Computed tomography, Liver 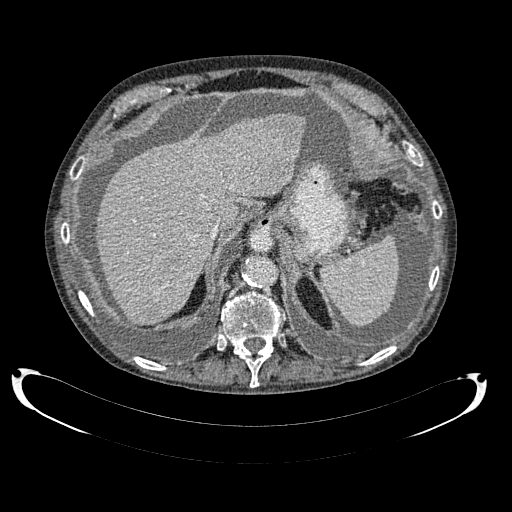

2 focal liver lesion regions are located at <box>146,302,157,317</box>, <box>276,118,302,147</box>. The liver is at <box>96,113,305,323</box>.